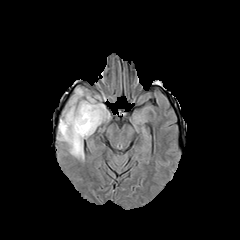
FLAIR MRI.
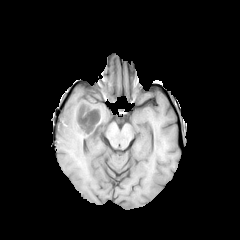
T1-weighted magnetic resonance.
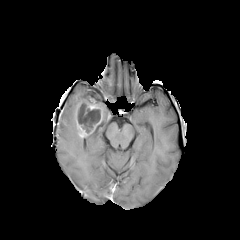
Post-contrast T1-weighted MR image.
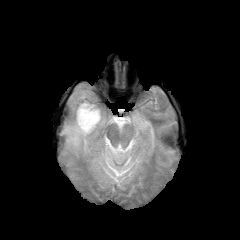
T2-weighted MR image.
2 enhancing tumor regions are located at (left=87, top=102, right=97, bottom=109), (left=77, top=122, right=85, bottom=135). The edema is bounded by (left=58, top=88, right=110, bottom=159). The non-enhancing tumor core is at (left=76, top=101, right=105, bottom=133).